FLAIR MR.
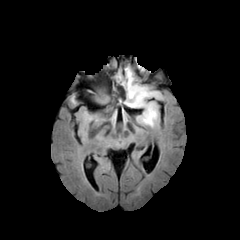
T1-weighted MRI.
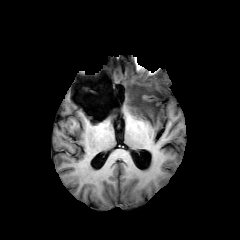
Post-contrast T1-weighted MR.
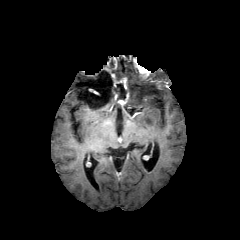
T2-weighted MR image.
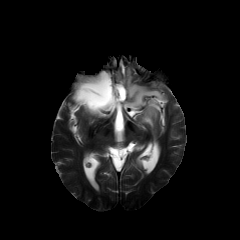
Image size 240x240
Segmented structures:
• non-enhancing tumor core: (136, 104, 143, 115), (94, 82, 143, 108)
• edema: (124, 66, 164, 128)
• enhancing tumor: (116, 93, 128, 105), (119, 77, 127, 89)